Image size 512x512, Chest, CT slice 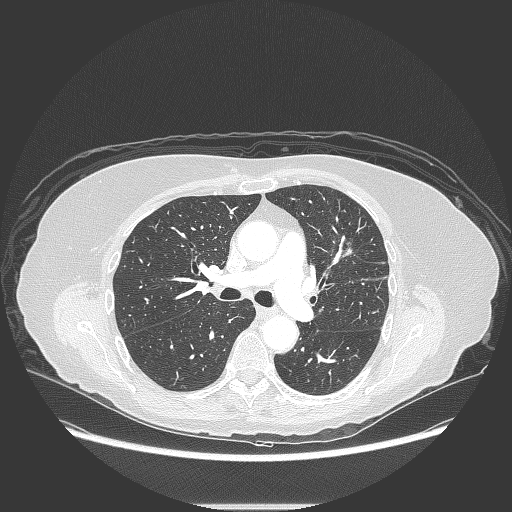
The lung tumor is located at [340,237,353,258].